CT slice; Abdomen 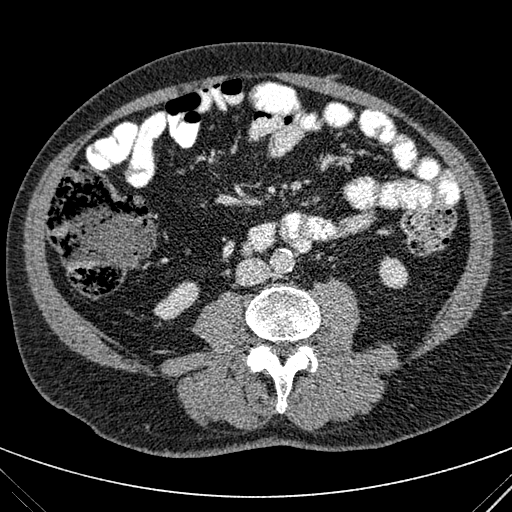

kidney:
  - 379:256:407:287
  - 154:282:198:319